CT image.
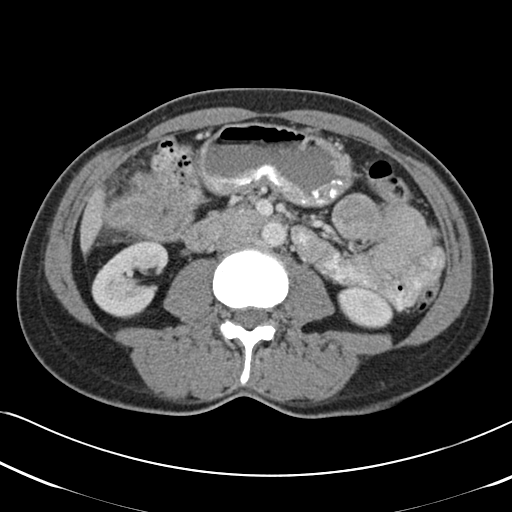

<segmentation>
  <colon_tumor>x1=101 y1=171 x2=191 y2=242</colon_tumor>
</segmentation>